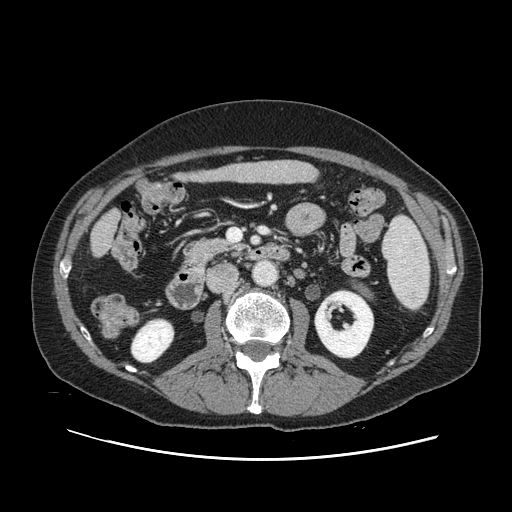

CT slice
{"pancreas": ["box(183, 239, 229, 269)"]}